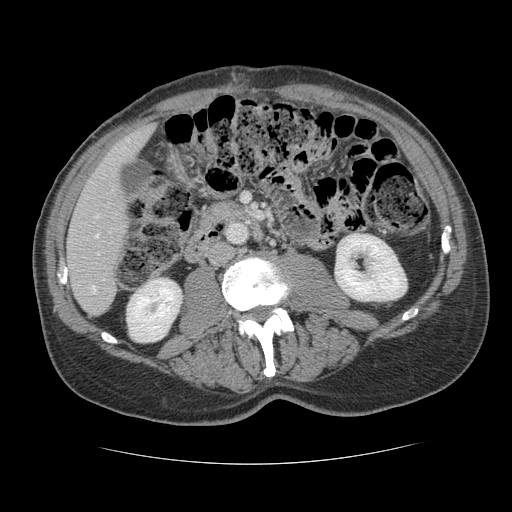

CT. Abdomen. Image size 512x512. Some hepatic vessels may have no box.
hepatic_vessel:
  - 97, 252, 99, 253
  - 95, 234, 98, 236
  - 89, 286, 95, 292
  - 96, 215, 98, 217